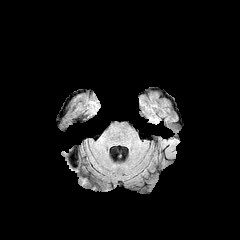
FLAIR MR image.
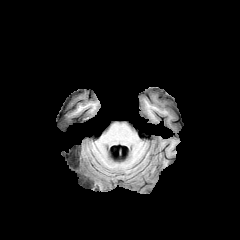
Same slice, T1-weighted MRI.
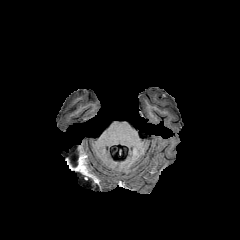
Same slice, post-contrast T1-weighted MR.
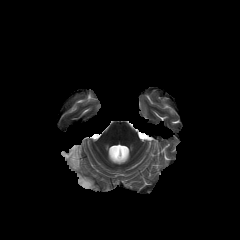
T2-weighted MRI of the same slice.
{
  "enhancing_tumor": [
    "<box>78,159,87,173</box>"
  ]
}